Slice 550/722, Liver, CT image

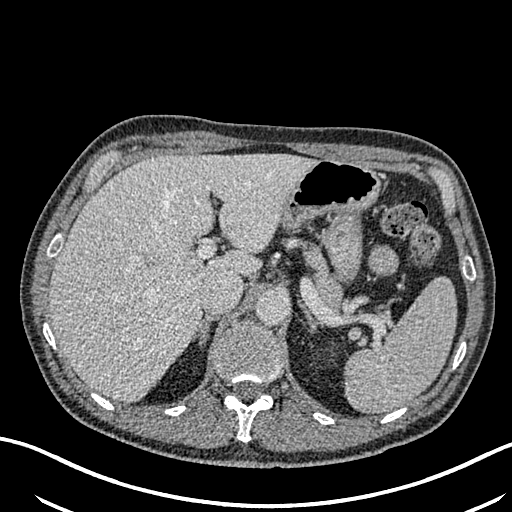 The liver is at (49, 154, 317, 402).